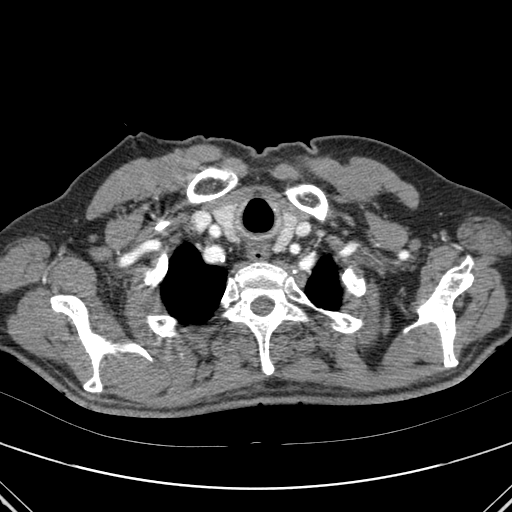
512x512 px | CT image

bone:
  - x1=285 y1=184 x2=328 y2=220
  - x1=221 y1=262 x2=362 y2=374
  - x1=144 y1=250 x2=167 y2=286
  - x1=187 y1=167 x2=237 y2=203
  - x1=50 y1=295 x2=152 y2=392
  - x1=404 y1=256 x2=473 y2=367
  - x1=147 y1=315 x2=175 y2=336
  - x1=342 y1=267 x2=365 y2=296
  - x1=155 y1=221 x2=170 y2=232
  - x1=399 y1=251 x2=408 y2=258
lung:
  - x1=306 y1=255 x2=341 y2=310
  - x1=161 y1=243 x2=226 y2=324